Image size 512x512 | CT scan slice | Slice 21 of 47

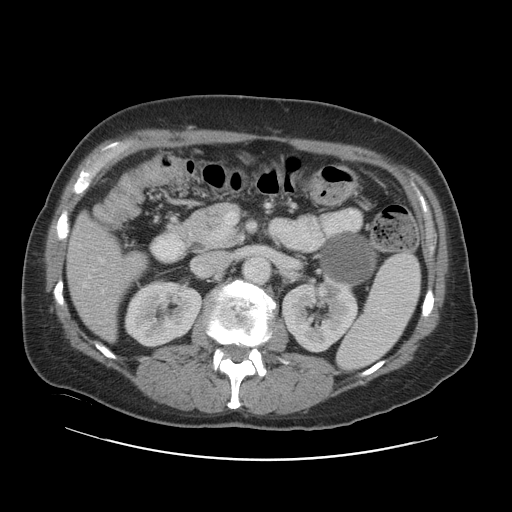

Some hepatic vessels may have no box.
hepatic vessel: (100,259,102,261)